CT slice.
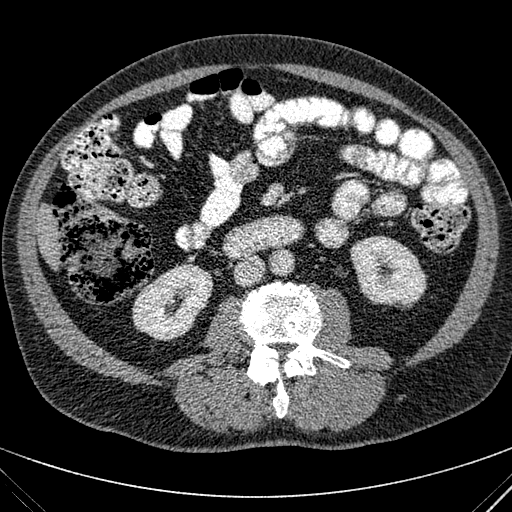
Kidney = x1=132, y1=264, x2=212, y2=340; x1=351, y1=236, x2=425, y2=304.
Liver = x1=36, y1=204, x2=59, y2=268.